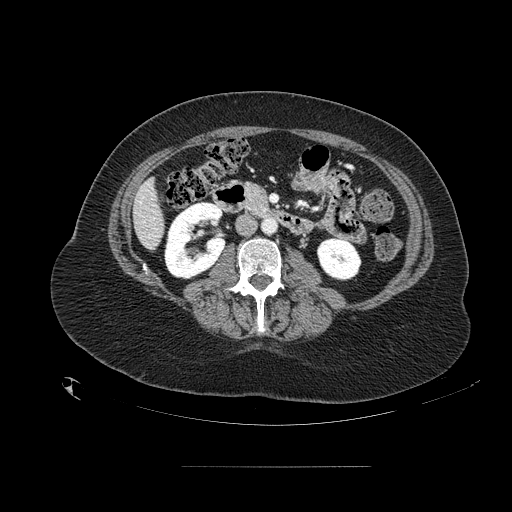

Computed tomography
Segmented structures:
• pancreas: {"x1": 244, "y1": 181, "x2": 272, "y2": 219}